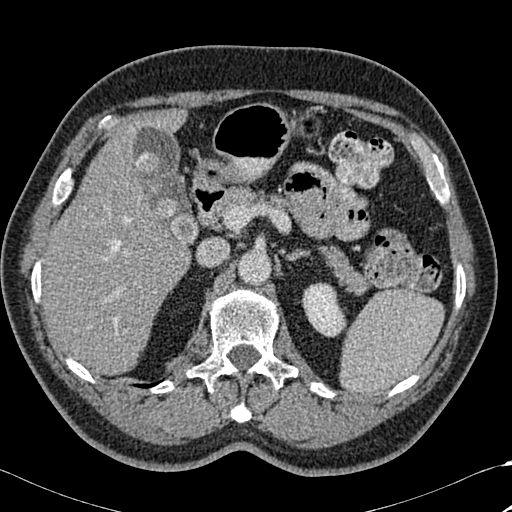 CT slice
The lung lies within bbox=[134, 382, 159, 387]. The kidney lies within bbox=[304, 284, 344, 335]. 2 liver regions are bounded by bbox=[41, 122, 190, 374]; bbox=[146, 111, 184, 131]. 10 bone regions appear at bbox=[187, 289, 297, 390]; bbox=[52, 169, 71, 204]; bbox=[231, 403, 250, 421]; bbox=[151, 381, 173, 393]; bbox=[31, 262, 40, 300]; bbox=[67, 359, 93, 381]; bbox=[432, 170, 449, 202]; bbox=[311, 383, 334, 397]; bbox=[456, 265, 465, 307]; bbox=[390, 375, 417, 395].